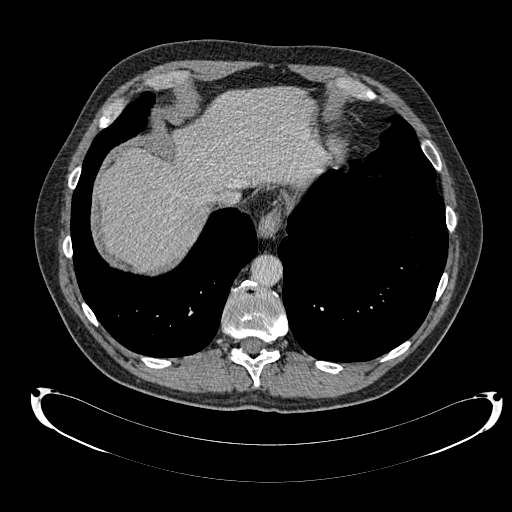

CT image
The liver appears at (98, 87, 327, 271).